Field of view 437 mm wide, 0.80 mm slice spacing. Abdomen. CT image.
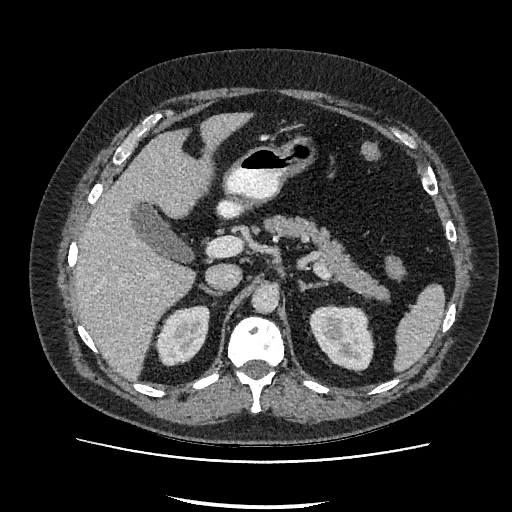

- kidney: l=311, t=308, r=371, b=368; l=158, t=307, r=208, b=363
- liver: l=76, t=113, r=252, b=380